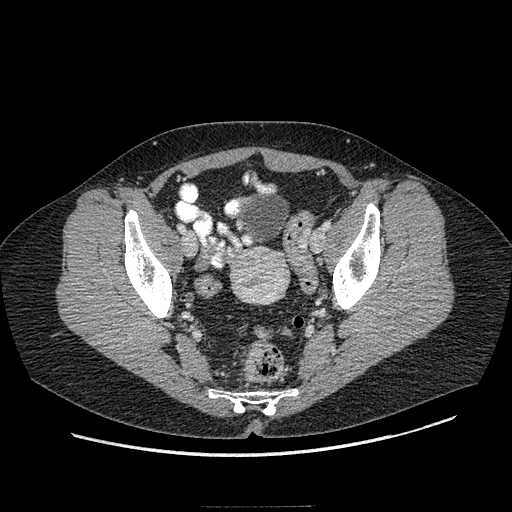
CT scan slice. 512x512.
colon_tumor:
  - <bbox>245, 348, 261, 382</bbox>